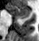
Medial temporal lobe | Image size 39x41 | MR image
The anterior hippocampus is at left=12, top=6, right=30, bottom=18.